Abdomen, CT 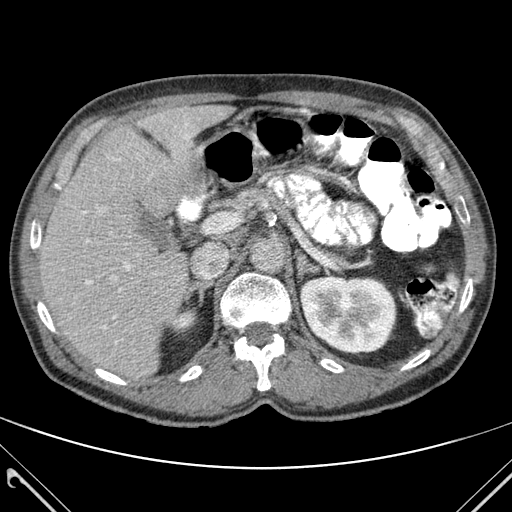 2 kidney regions are located at 174, 315, 190, 326; 301, 277, 394, 351. 11 bone regions are bounded by 96, 369, 125, 384; 180, 366, 201, 380; 234, 334, 283, 390; 221, 273, 290, 327; 31, 220, 40, 249; 460, 279, 472, 311; 321, 359, 342, 372; 460, 197, 469, 221; 49, 184, 60, 194; 402, 350, 429, 369; 38, 302, 54, 331. The liver appears at 40, 106, 232, 379.